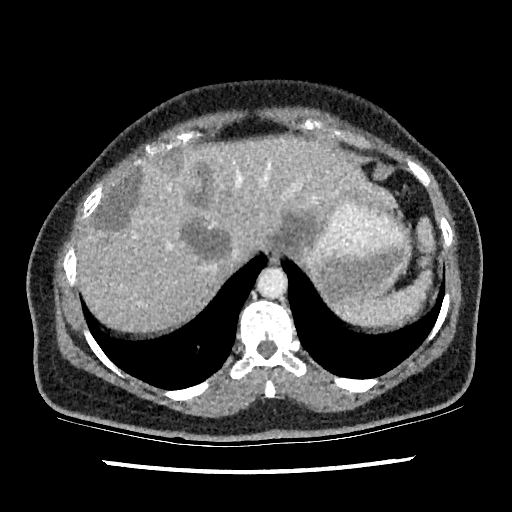

CT image, 512x512 px, Liver
Annotated regions:
• focal liver lesion: (left=180, top=218, right=231, bottom=260), (left=269, top=213, right=313, bottom=247), (left=95, top=171, right=143, bottom=230), (left=189, top=166, right=214, bottom=206)
• liver: (left=76, top=135, right=395, bottom=332)